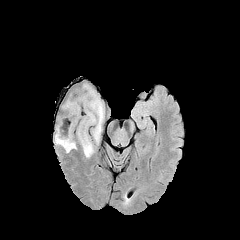
FLAIR MR image.
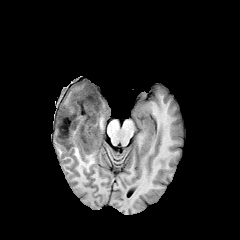
T1-weighted MR of the same slice.
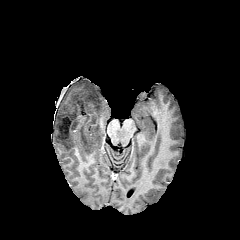
Post-contrast T1-weighted magnetic resonance.
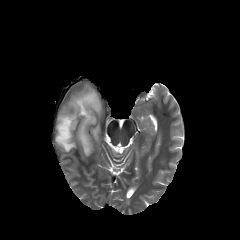
T2-weighted magnetic resonance.
240x240; Head
Edema: <box>54,83,104,157</box>, <box>62,95,74,111</box>.
Non-enhancing tumor core: <box>57,88,99,138</box>.